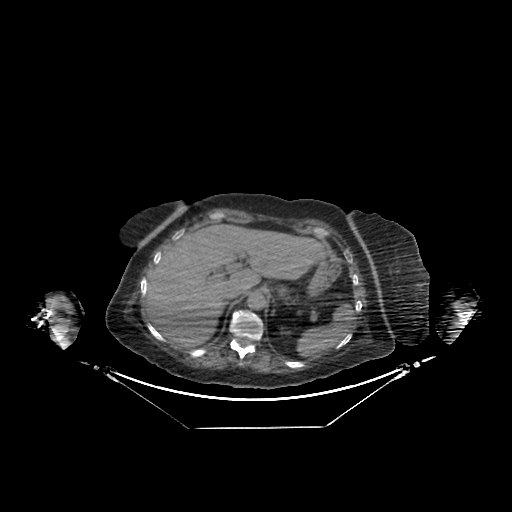
CT | Liver
The liver appears at 145:222:322:348.